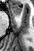 Image size 34x51; MRI slice; Medial temporal lobe
The anterior hippocampus lies within bbox=[11, 5, 21, 14].